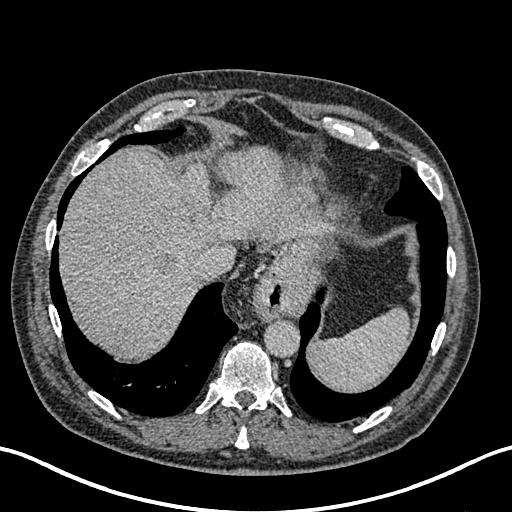
CT image. Abdomen.

2 focal liver lesion regions are bounded by l=155, t=251, r=177, b=275; l=178, t=195, r=214, b=219. The liver lies within l=59, t=146, r=323, b=356.